FLAIR magnetic resonance.
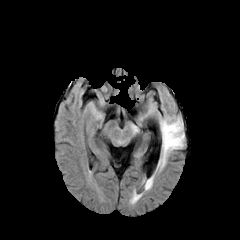
T1-weighted MRI.
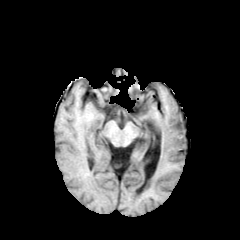
Post-contrast T1-weighted MR.
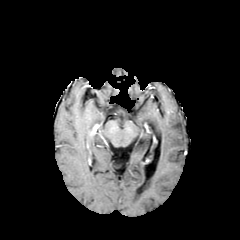
T2-weighted MR image.
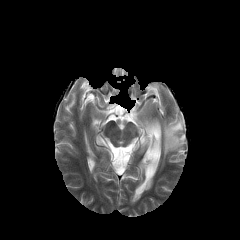
Brain, 240x240 px
{
  "edema": [
    "<box>142,176,153,190</box>",
    "<box>159,115,184,169</box>",
    "<box>130,190,140,203</box>"
  ]
}